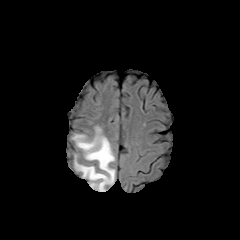
FLAIR MR image.
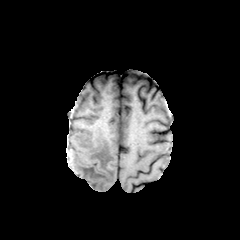
Same slice, T1-weighted MR image.
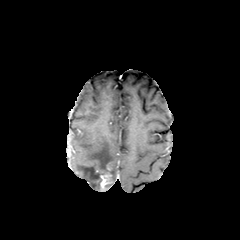
Post-contrast T1-weighted MRI.
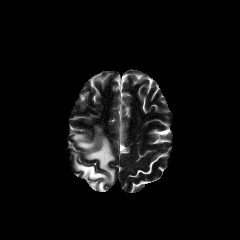
T2-weighted MR image.
240x240.
non-enhancing tumor core: [95,172,103,188] | edema: [71,127,115,190] | enhancing tumor: [100,173,111,189]